CT scan slice; Abdomen; Slice index 421; 512x512

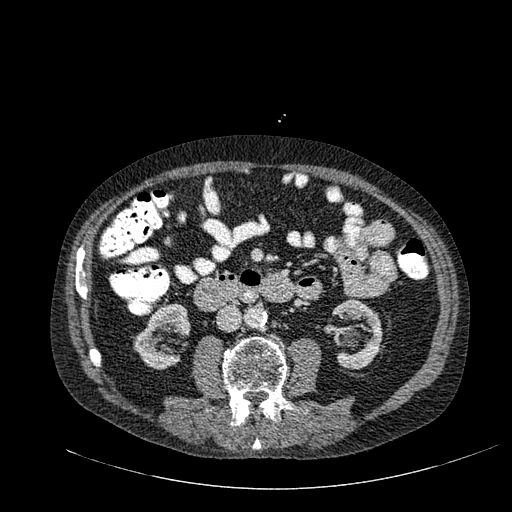 2 kidney regions appear at x1=324, y1=301, x2=382, y2=369; x1=133, y1=303, x2=190, y2=369.